Liver, CT scan slice, Slice index 53, 512x512 px, Field of view 460 mm wide, 2.50 mm slice spacing
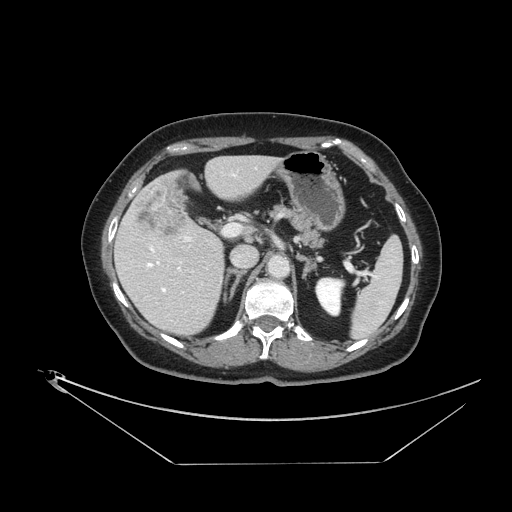 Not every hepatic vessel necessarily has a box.
{"hepatic_vessel": ["(x1=146, y1=262, x2=154, y2=267)", "(x1=155, y1=261, x2=159, y2=264)", "(x1=161, y1=287, x2=165, y2=292)", "(x1=223, y1=223, x2=238, y2=235)", "(x1=177, y1=266, x2=180, y2=269)", "(x1=149, y1=246, x2=154, y2=252)", "(x1=184, y1=236, x2=191, y2=240)"], "liver_tumor": ["(x1=130, y1=189, x2=185, y2=243)"]}